CT scan slice.

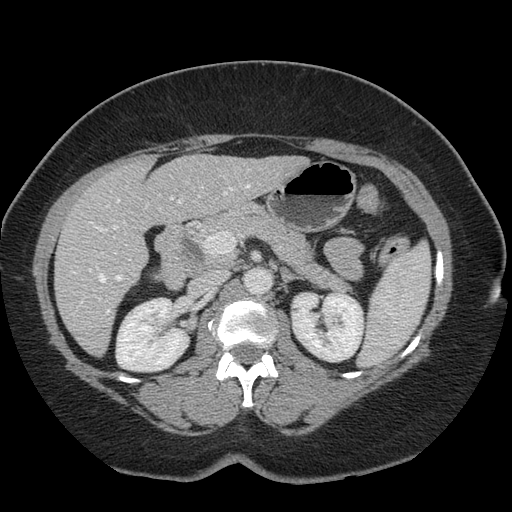 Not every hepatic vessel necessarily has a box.
Findings:
- hepatic vessel (top 15 of 16): (99,275,105,282), (96,264,97,268), (116,275,122,280), (89,223,107,231), (171,197,173,199), (178,200,181,203), (106,310,109,313), (246,185,249,188), (205,236,212,253), (224,192,226,195), (229,188,232,190), (97,298,100,300), (117,199,119,202), (90,269,92,271), (113,225,117,229)